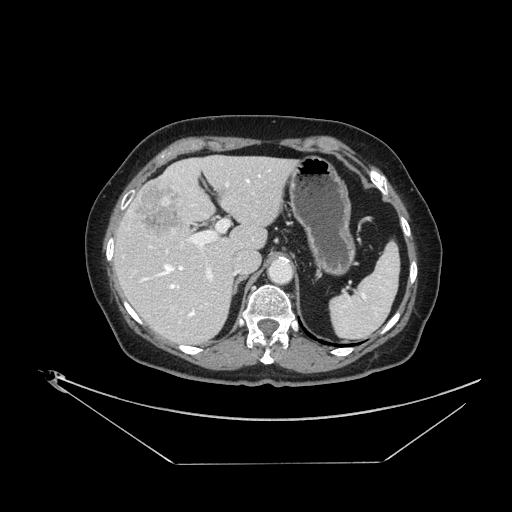
Computed tomography, 512x512 px
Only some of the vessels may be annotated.
Hepatic vessel at [x1=142, y1=278, x2=148, y2=280], [x1=169, y1=284, x2=178, y2=288], [x1=157, y1=264, x2=174, y2=275], [x1=188, y1=310, x2=194, y2=317], [x1=189, y1=220, x2=228, y2=247], [x1=206, y1=268, x2=212, y2=280], [x1=178, y1=266, x2=182, y2=269].
Liver tumor at [x1=132, y1=181, x2=188, y2=238].